Slice 92/155.
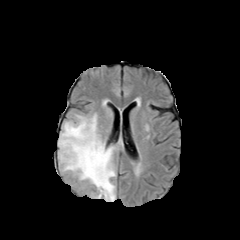
FLAIR MR image.
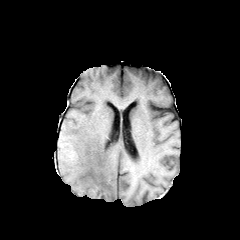
T1-weighted MR.
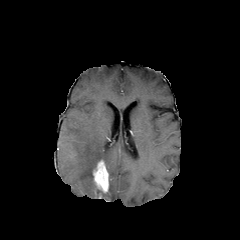
Post-contrast T1-weighted MRI of the same slice.
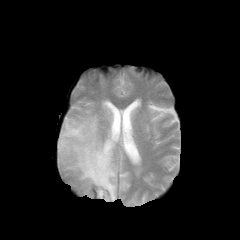
T2-weighted MR image.
The edema appears at bbox=[58, 113, 117, 201]. The enhancing tumor is at bbox=[92, 160, 109, 193].